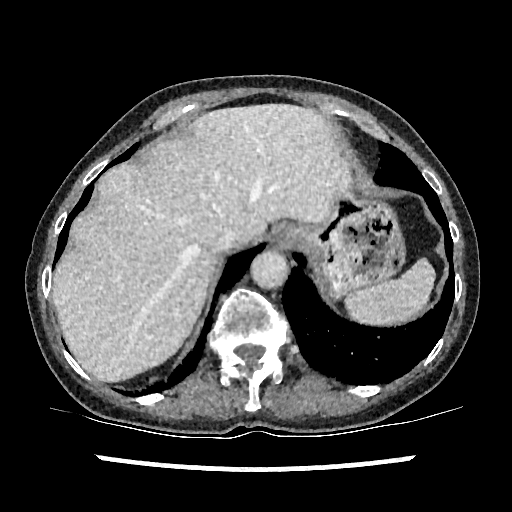 CT scan slice. Abdomen.
- liver: left=54, top=106, right=348, bottom=381